Slice index 137; Abdomen; CT slice 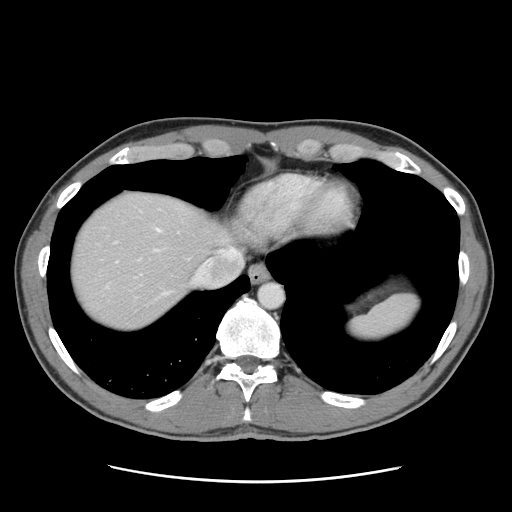 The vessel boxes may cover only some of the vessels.
Annotated regions:
• hepatic vessel: box=[205, 259, 210, 262]; box=[156, 228, 160, 231]; box=[160, 292, 168, 295]; box=[153, 249, 159, 250]; box=[138, 259, 139, 260]